MRI

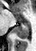

Annotated regions:
- posterior hippocampus: left=14, top=23, right=28, bottom=39